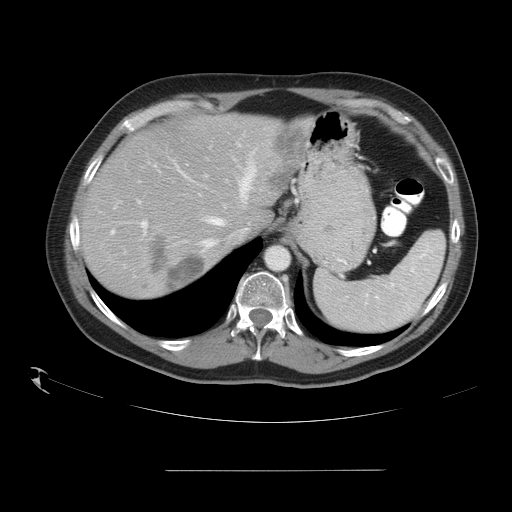 CT. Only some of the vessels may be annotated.
liver tumor: left=266, top=124, right=303, bottom=191; left=167, top=255, right=206, bottom=288; left=151, top=236, right=168, bottom=274 | hepatic vessel: left=204, top=175, right=206, bottom=176; left=209, top=217, right=223, bottom=224; left=239, top=166, right=255, bottom=201; left=141, top=221, right=147, bottom=233; left=251, top=151, right=253, bottom=153; left=138, top=200, right=140, bottom=202